512x512, Thorax, CT scan slice, Image width 360 mm 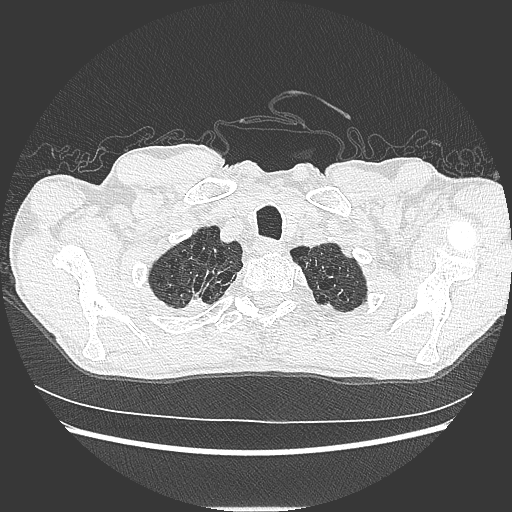
The lung tumor lies within {"x1": 165, "y1": 279, "x2": 220, "y2": 316}.